MRI, 38x50 px

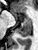 <segmentation>
  <posterior_hippocampus>box(16, 23, 31, 36)</posterior_hippocampus>
  <anterior_hippocampus>box(14, 14, 16, 20); box(11, 12, 12, 14); box(21, 16, 31, 22)</anterior_hippocampus>
</segmentation>